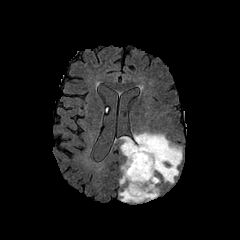
FLAIR MR.
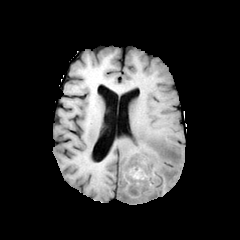
T1-weighted MR image of the same slice.
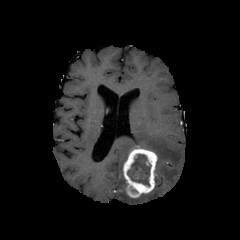
Post-contrast T1-weighted MRI.
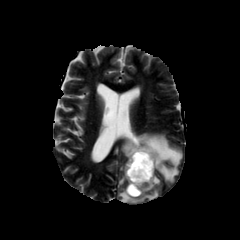
T2-weighted MR image.
Brain
The non-enhancing tumor core is located at x1=132, y1=154, x2=149, y2=174. The enhancing tumor is located at x1=122, y1=145, x2=158, y2=198. 3 edema regions appear at x1=118, y1=176, x2=161, y2=202; x1=133, y1=132, x2=182, y2=184; x1=120, y1=136, x2=135, y2=156.